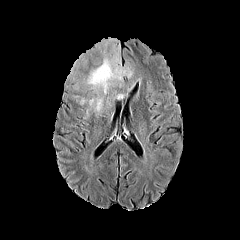
FLAIR MR image.
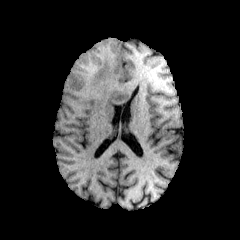
T1-weighted MR.
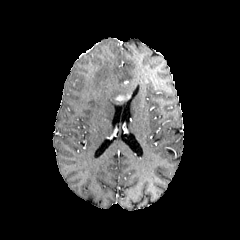
Post-contrast T1-weighted MR image of the same slice.
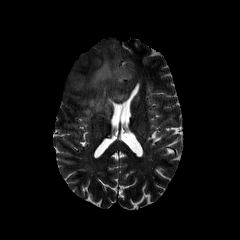
Same slice, T2-weighted magnetic resonance.
Edema — bbox=[81, 51, 134, 112].
Enhancing tumor — bbox=[114, 93, 131, 101].